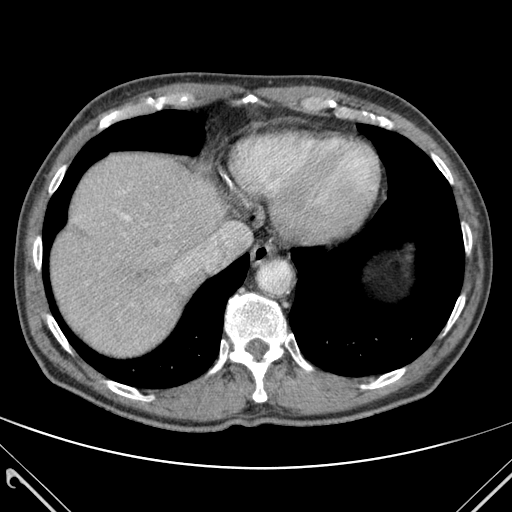

CT scan slice; 512x512
Segmented structures:
- bone: box(100, 111, 117, 127); box(362, 369, 404, 388); box(33, 236, 41, 269); box(243, 95, 257, 102); box(446, 296, 464, 330); box(48, 315, 69, 351); box(49, 166, 64, 192); box(107, 381, 150, 400); box(432, 154, 452, 182); box(462, 225, 471, 251); box(378, 117, 393, 127); box(210, 293, 311, 401)
- liver: box(51, 153, 222, 356)
- lung: box(43, 110, 249, 388); box(289, 124, 464, 376)